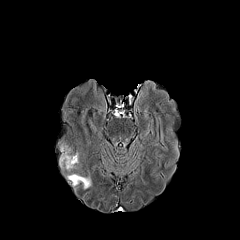
FLAIR MRI.
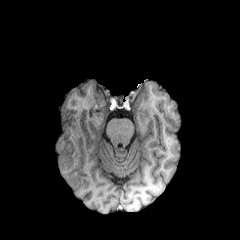
Same slice, T1-weighted MR.
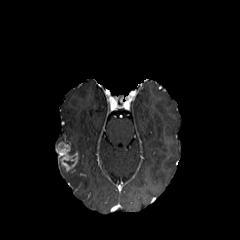
Same slice, post-contrast T1-weighted magnetic resonance.
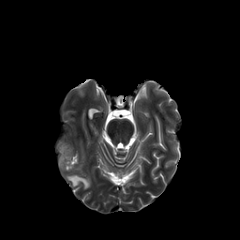
Same slice, T2-weighted MR.
Brain.
The enhancing tumor is at 56 141 77 171. The edema is located at 68 174 91 189.